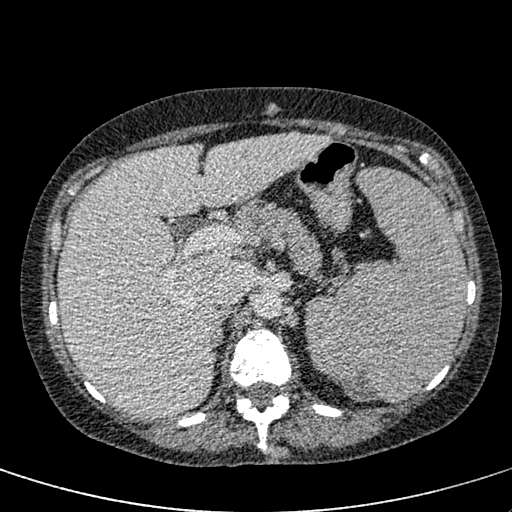 Abdomen; Computed tomography
liver: [x1=59, y1=135, x2=331, y2=417]